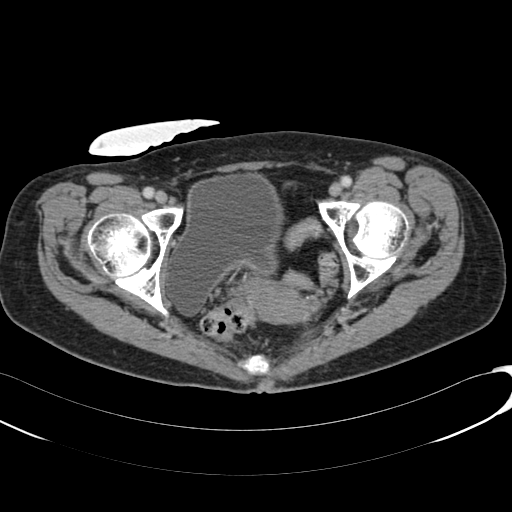 Image size 512x512. CT slice.

Segmented structures:
* urinary bladder: {"x1": 164, "y1": 172, "x2": 285, "y2": 316}